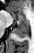 MR, Hippocampus
The anterior hippocampus is bounded by 12, 11, 27, 20. The posterior hippocampus is bounded by 14, 20, 28, 38.